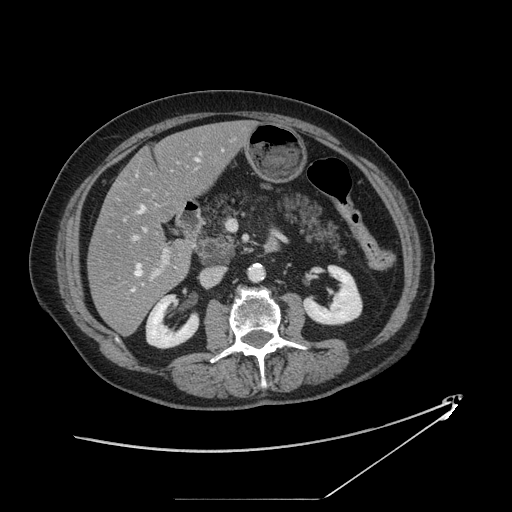
Image size 512x512, CT
Pancreatic tumor at l=201, t=242, r=233, b=265.
Pancreas at l=269, t=191, r=346, b=261; l=222, t=198, r=227, b=208; l=196, t=223, r=238, b=266.